CT image | Slice 339/841 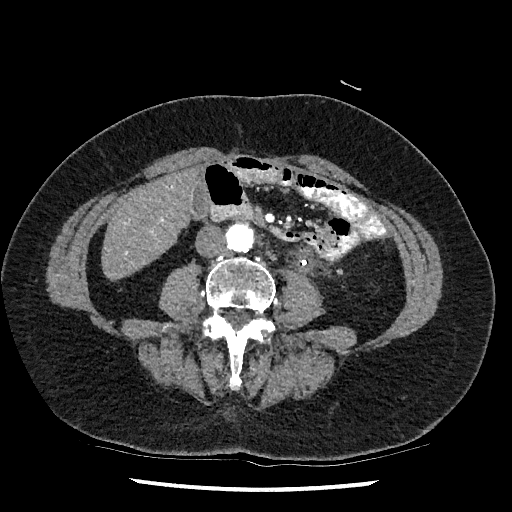
The liver is located at 101 167 198 279.